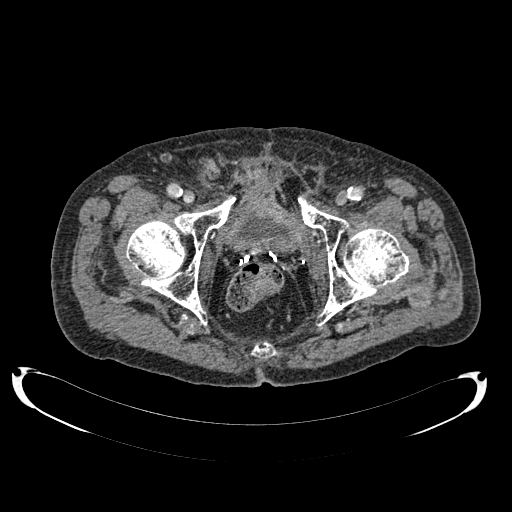 Lower abdomen. Computed tomography. The urinary bladder is bounded by (x1=238, y1=213, x2=288, y2=240).